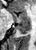

MR image | Medial temporal lobe | 36x50
The anterior hippocampus is bounded by left=12, top=12, right=30, bottom=22. The posterior hippocampus is bounded by left=15, top=23, right=29, bottom=33.